FLAIR MR image.
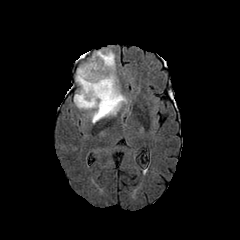
T1-weighted MR image.
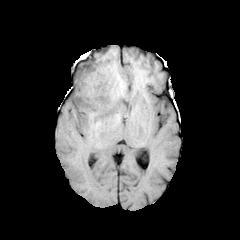
Post-contrast T1-weighted MR image.
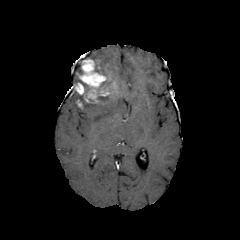
T2-weighted magnetic resonance.
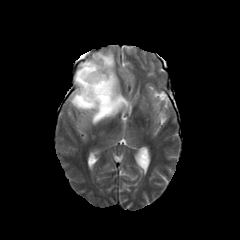
240x240 | Head
Enhancing tumor at rect(75, 55, 117, 103).
Edema at rect(73, 51, 127, 123).